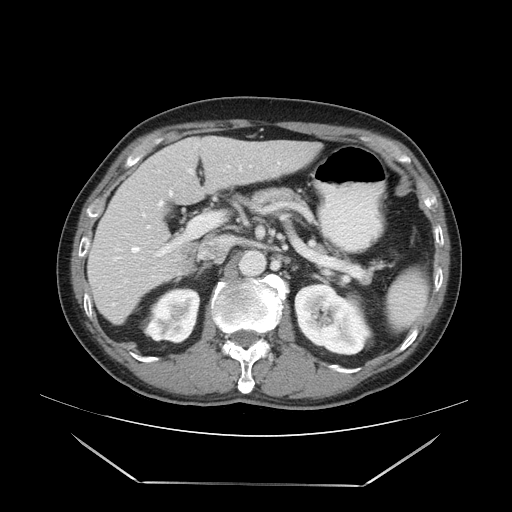
CT slice, Liver
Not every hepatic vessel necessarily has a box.
{
  "liver_tumor": [
    "(left=168, top=242, right=197, bottom=274)"
  ],
  "hepatic_vessel": [
    "(left=249, top=165, right=252, bottom=168)",
    "(left=199, top=254, right=203, bottom=257)",
    "(left=226, top=164, right=230, bottom=168)",
    "(left=238, top=164, right=242, bottom=171)",
    "(left=162, top=246, right=169, bottom=252)"
  ]
}